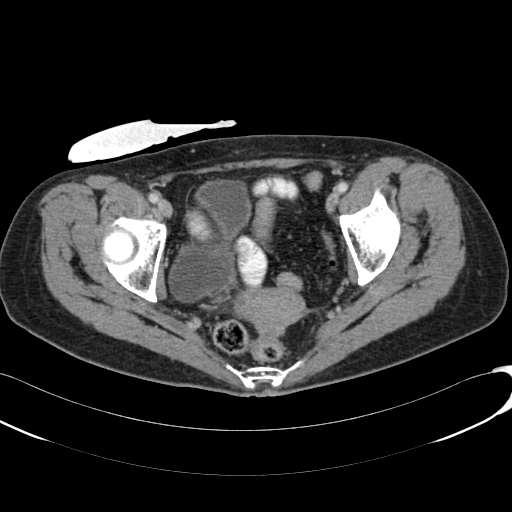

Image size 512x512 | CT
• urinary bladder: box(168, 179, 252, 303)